FLAIR MR image.
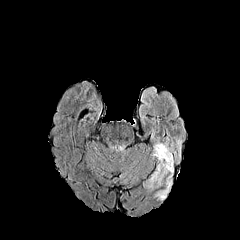
T1-weighted MRI.
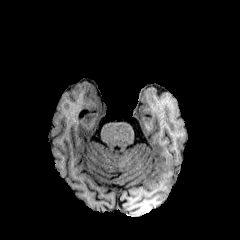
Post-contrast T1-weighted MR.
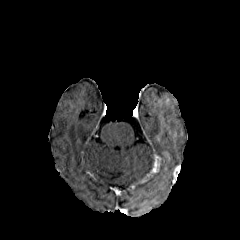
T2-weighted MRI.
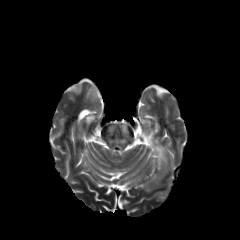
Head.
Findings:
* edema: region(143, 169, 167, 186); region(160, 163, 173, 175); region(151, 138, 165, 152)
* enhancing tumor: region(146, 148, 172, 176)